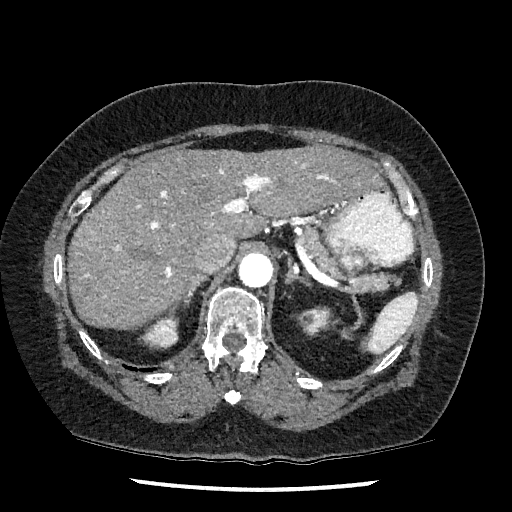

Computed tomography | Abdomen
liver:
  - {"x1": 68, "y1": 145, "x2": 384, "y2": 327}
kidney:
  - {"x1": 312, "y1": 310, "x2": 328, "y2": 331}
  - {"x1": 145, "y1": 319, "x2": 177, "y2": 346}